Image width 240 mm, Slice 91/155
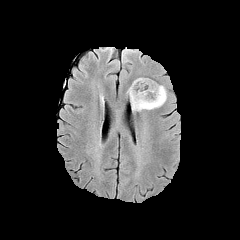
FLAIR MRI.
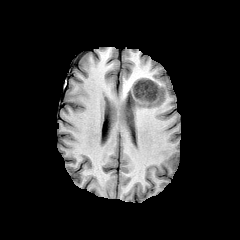
T1-weighted magnetic resonance.
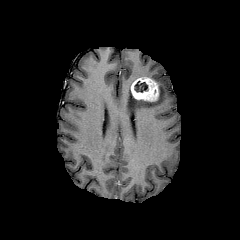
Post-contrast T1-weighted MRI.
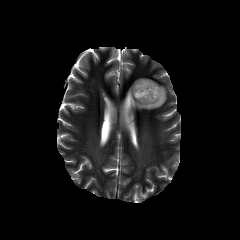
T2-weighted magnetic resonance.
Findings:
* enhancing tumor: (x1=131, y1=77, x2=158, y2=101)
* non-enhancing tumor core: (x1=134, y1=81, x2=148, y2=92), (x1=132, y1=87, x2=160, y2=102)
* edema: (x1=126, y1=83, x2=167, y2=112)